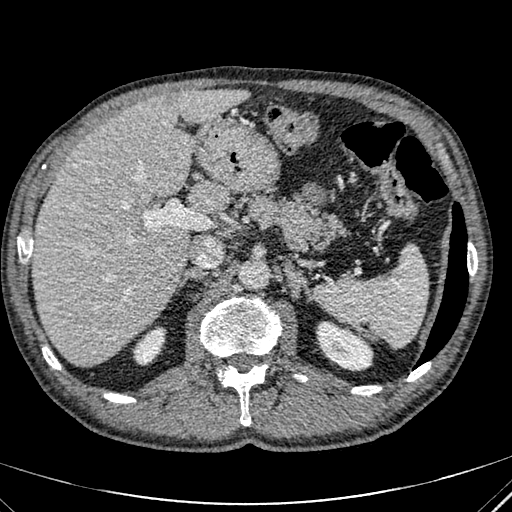

CT image
Segmented structures:
* kidney: (135,329,163,363), (318,322,371,369)
* liver: (32,90,249,364), (187,181,229,212)
* focal liver lesion: (157,94,178,104)